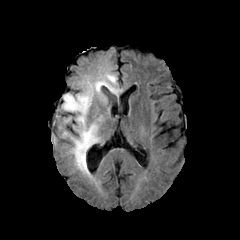
FLAIR MR.
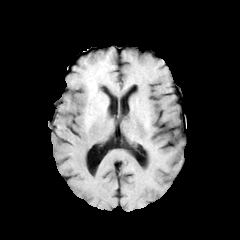
T1-weighted MR of the same slice.
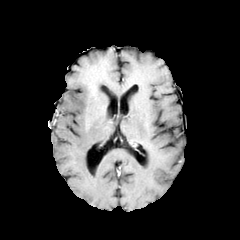
Post-contrast T1-weighted magnetic resonance of the same slice.
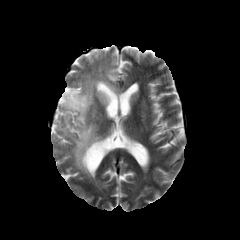
T2-weighted magnetic resonance.
Annotated regions:
* non-enhancing tumor core: {"x1": 87, "y1": 76, "x2": 103, "y2": 109}
* edema: {"x1": 57, "y1": 68, "x2": 122, "y2": 183}